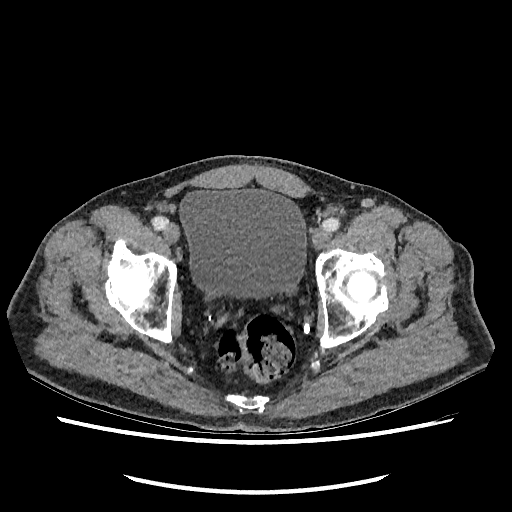
CT image. Lower abdomen.
{"urinary_bladder": ["x1=179 y1=188 x2=306 y2=297"]}